Computed tomography. Liver.

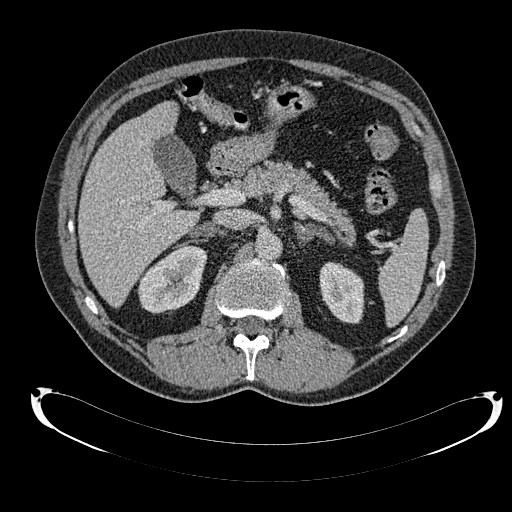

Liver: (x1=79, y1=102, x2=198, y2=306).
Kidney: (x1=139, y1=246, x2=206, y2=312), (x1=320, y1=263, x2=363, y2=322).